CT slice.
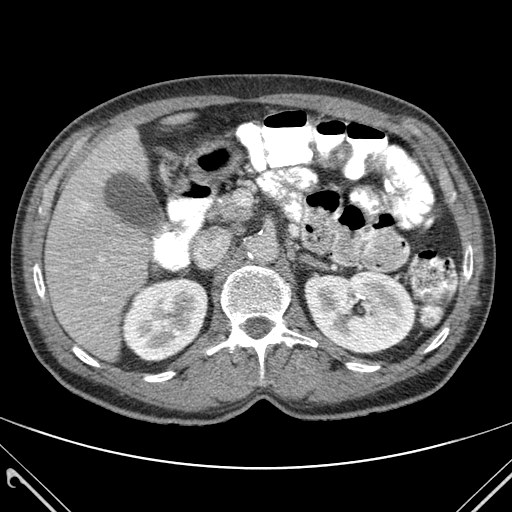 {
  "bone": [
    "464 246 472 278",
    "34 264 44 296",
    "145 372 174 381",
    "347 363 378 371",
    "425 328 448 351",
    "73 347 98 366",
    "207 266 317 367"
  ],
  "kidney": [
    "305 272 413 352",
    "124 280 206 359"
  ],
  "liver": [
    "45 129 154 361",
    "170 114 190 122"
  ]
}